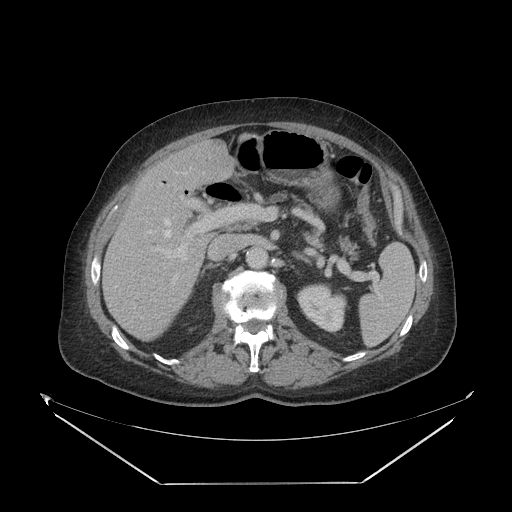
Computed tomography. Abdomen.

Findings:
• pancreas: bbox(266, 192, 318, 216); bbox(337, 235, 359, 259)